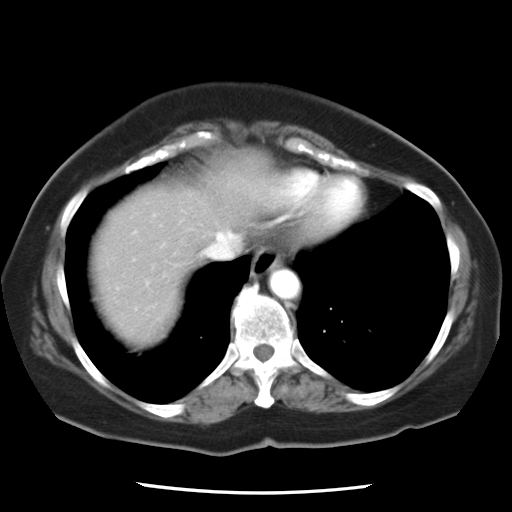

CT image, Abdomen, 512x512
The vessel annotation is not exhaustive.
The hepatic vessel appears at [203, 233, 239, 258].